Computed tomography. Field of view 415 mm wide, 2.50 mm slice spacing. Slice 44 of 89.

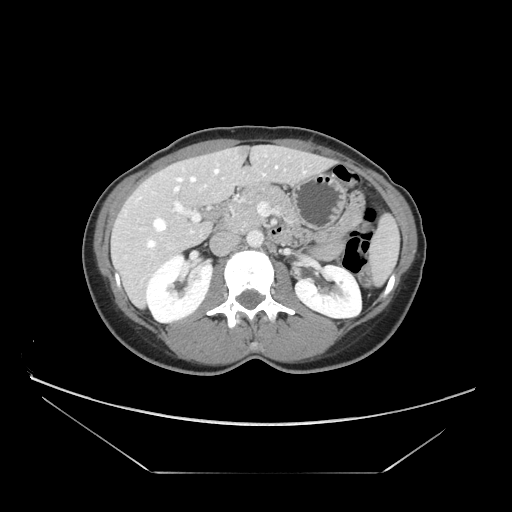
Pancreas: bounding box [221, 185, 298, 233].